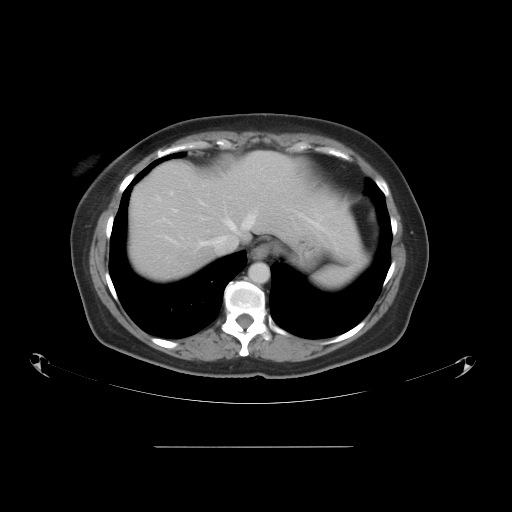 CT
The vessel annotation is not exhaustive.
Hepatic vessel: bounding box <bbox>170, 192, 172, 193</bbox>, <bbox>202, 217, 205, 219</bbox>, <bbox>198, 211, 255, 248</bbox>, <bbox>156, 196, 160, 200</bbox>, <bbox>158, 218, 171, 223</bbox>, <bbox>199, 201, 205, 204</bbox>, <bbox>166, 235, 178, 245</bbox>, <bbox>173, 209, 176, 211</bbox>, <bbox>299, 212, 334, 236</bbox>.